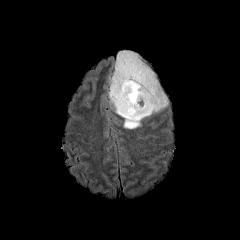
FLAIR magnetic resonance.
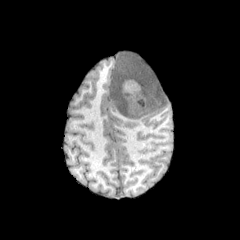
T1-weighted MR image of the same slice.
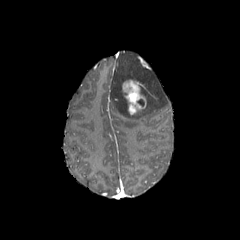
Post-contrast T1-weighted MR of the same slice.
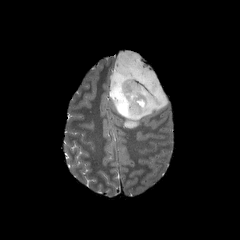
T2-weighted MRI.
240x240 px. Head.
<segmentation>
  <enhancing_tumor>bbox=[120, 78, 146, 115]</enhancing_tumor>
  <edema>bbox=[110, 52, 168, 129]</edema>
</segmentation>